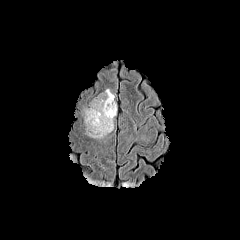
FLAIR MR.
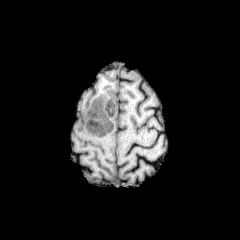
T1-weighted MR image of the same slice.
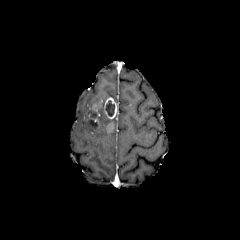
Post-contrast T1-weighted magnetic resonance.
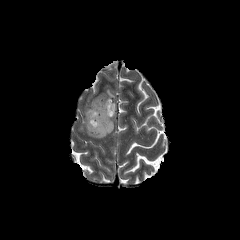
T2-weighted MR image of the same slice.
3 enhancing tumor regions are bounded by (x1=106, y1=122, x2=113, y2=133), (x1=104, y1=97, x2=117, y2=118), (x1=92, y1=104, x2=101, y2=112). The edema is at (x1=85, y1=110, x2=112, y2=137). 2 non-enhancing tumor core regions appear at (x1=105, y1=100, x2=114, y2=116), (x1=88, y1=110, x2=102, y2=128).